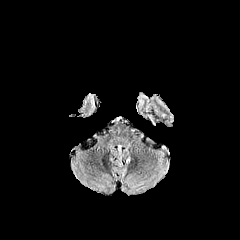
FLAIR magnetic resonance.
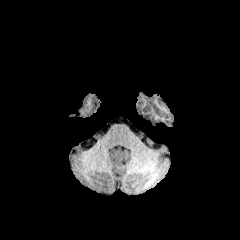
T1-weighted magnetic resonance.
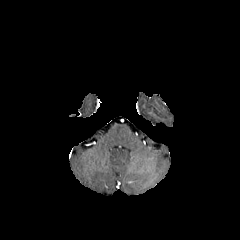
Post-contrast T1-weighted MRI.
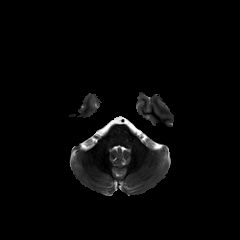
T2-weighted MR of the same slice.
Edema at region(157, 99, 170, 113).